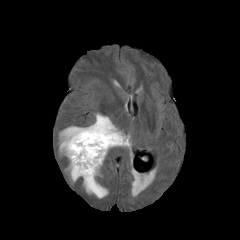
FLAIR MR.
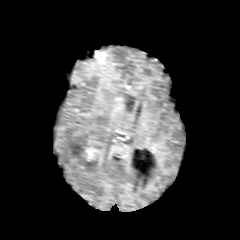
T1-weighted MR image.
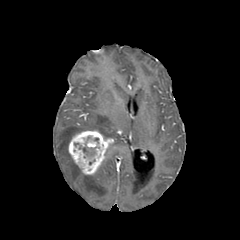
Post-contrast T1-weighted MR image.
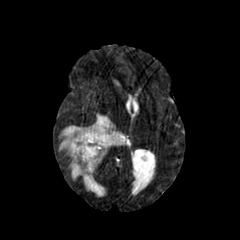
Same slice, T2-weighted magnetic resonance.
enhancing tumor: box(68, 129, 113, 176) | edema: box(82, 175, 107, 197); box(59, 114, 131, 181)